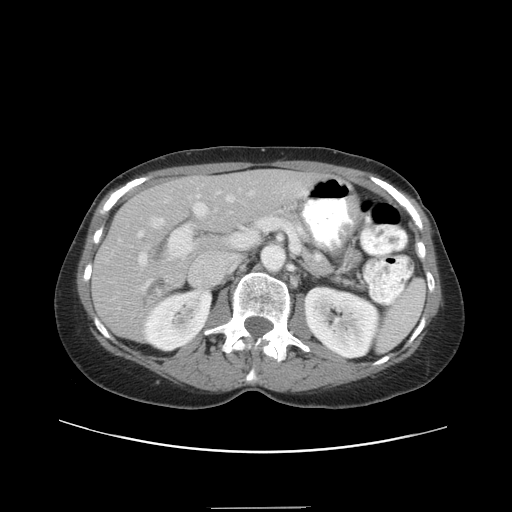

Abdomen. CT scan slice. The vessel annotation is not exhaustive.
14 hepatic vessel regions appear at (left=231, top=235, right=239, bottom=246), (left=216, top=191, right=220, bottom=193), (left=226, top=195, right=234, bottom=201), (left=166, top=199, right=167, bottom=201), (left=215, top=209, right=216, bottom=210), (left=141, top=280, right=150, bottom=290), (left=151, top=218, right=163, bottom=227), (left=241, top=226, right=243, bottom=228), (left=138, top=231, right=143, bottom=236), (left=248, top=191, right=253, bottom=194), (left=172, top=226, right=191, bottom=256), (left=138, top=253, right=145, bottom=263), (left=196, top=194, right=199, bottom=197), (left=193, top=203, right=206, bottom=213).